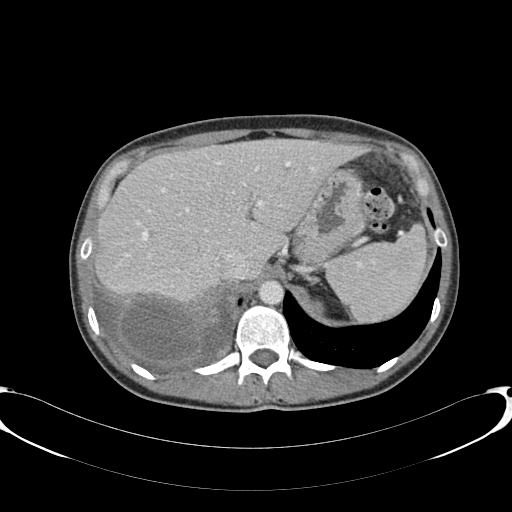 CT image; 512x512
The liver lies within bbox(95, 139, 368, 301).